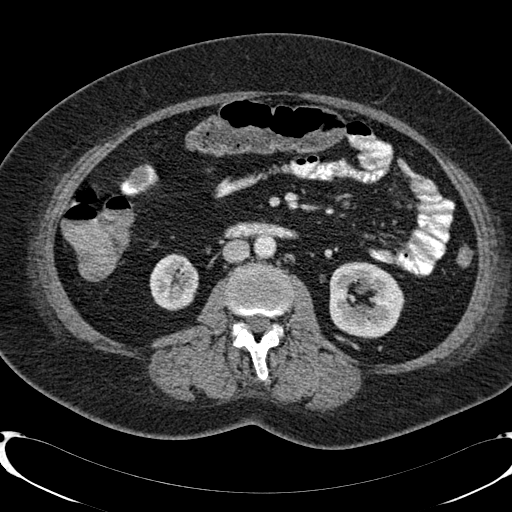
Computed tomography | Abdomen

Kidney — x1=330, y1=262, x2=402, y2=336; x1=151, y1=255, x2=199, y2=308.